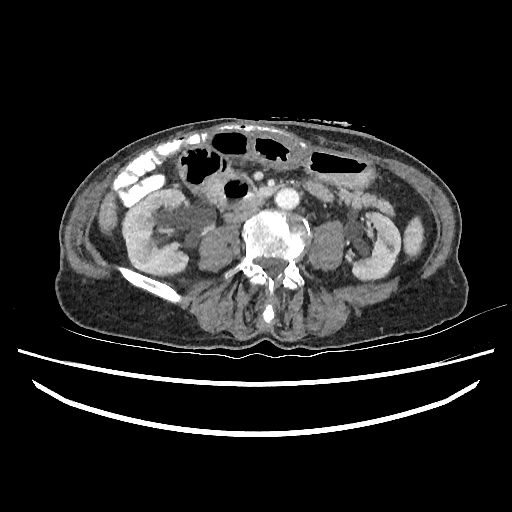 Abdomen; CT image

kidney: l=352, t=213, r=400, b=278; l=123, t=190, r=188, b=273 | liver: l=99, t=193, r=117, b=230